CT scan slice. Slice index 180.

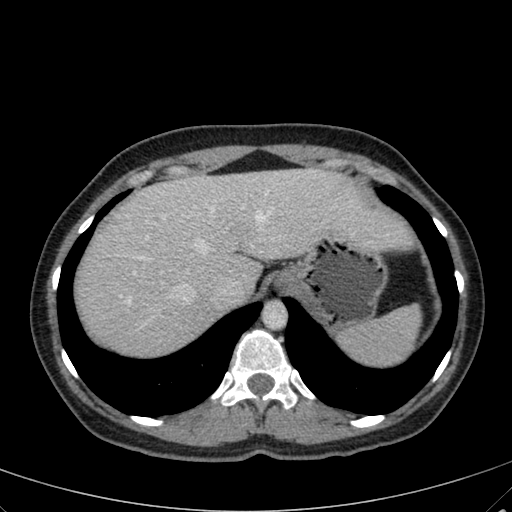
<segmentation>
  <liver>box=[75, 167, 415, 357]</liver>
</segmentation>